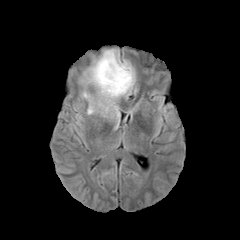
FLAIR MRI.
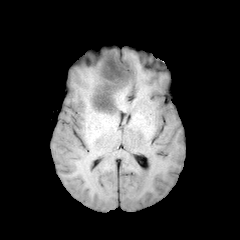
T1-weighted MR image.
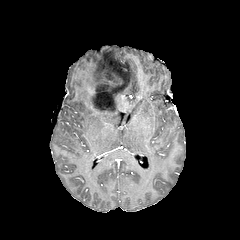
Post-contrast T1-weighted MRI of the same slice.
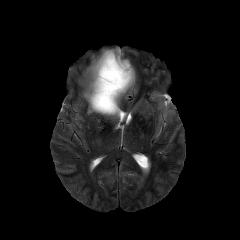
Same slice, T2-weighted MR.
240x240
edema: 79:47:136:129 | non-enhancing tumor core: 88:60:126:111